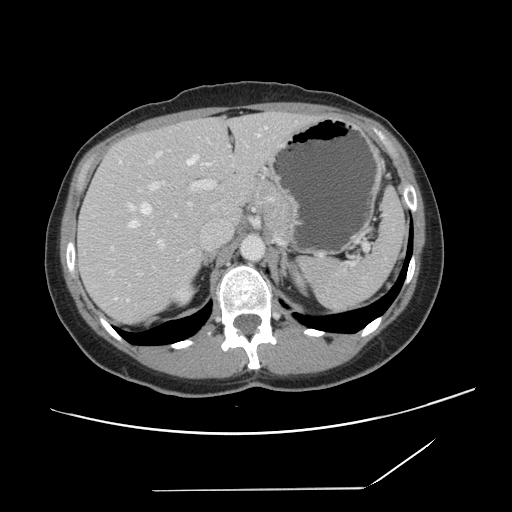

512x512, CT scan slice, Abdomen
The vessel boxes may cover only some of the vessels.
The most prominent 15 hepatic vessel regions (of 16) appear at <bbox>110, 271, 113, 273</bbox>, <bbox>192, 180, 214, 188</bbox>, <bbox>128, 204, 133, 210</bbox>, <bbox>157, 239, 163, 247</bbox>, <bbox>111, 247, 113, 249</bbox>, <bbox>157, 152, 160, 156</bbox>, <bbox>149, 160, 152, 162</bbox>, <bbox>119, 161, 121, 163</bbox>, <bbox>141, 203, 150, 213</bbox>, <bbox>129, 221, 137, 226</bbox>, <bbox>188, 203, 190, 204</bbox>, <bbox>201, 162, 210, 164</bbox>, <bbox>149, 181, 164, 189</bbox>, <bbox>187, 155, 197, 164</bbox>, <bbox>258, 134, 260, 136</bbox>.